FLAIR MR.
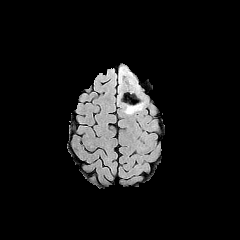
T1-weighted MRI.
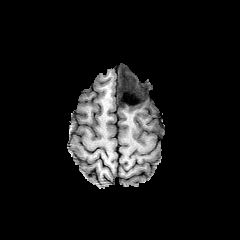
Post-contrast T1-weighted MRI.
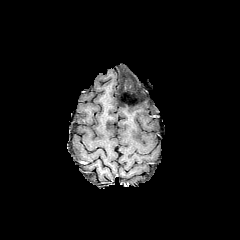
T2-weighted MR.
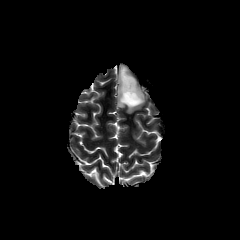
240x240
Edema — <bbox>118, 68, 147, 113</bbox>.
Non-enhancing tumor core — <bbox>121, 77, 138, 93</bbox>.